CT scan slice, 512x512
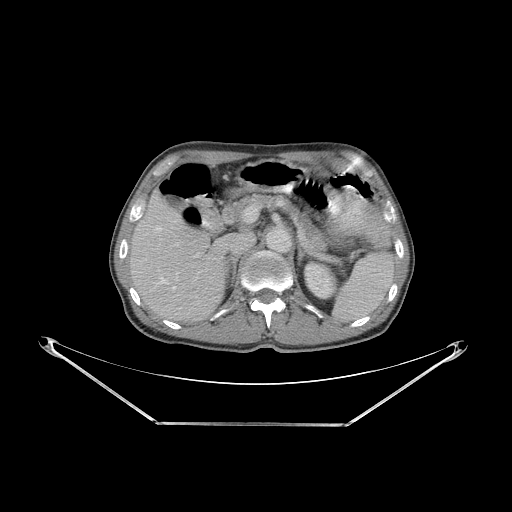 Liver: <box>131,188,229,321</box>.
Kidney: <box>305,264,332,297</box>.
Bone: <box>130,207,140,220</box>, <box>242,252,291,292</box>, <box>130,288,139,304</box>, <box>250,298,285,326</box>, <box>163,320,180,328</box>, <box>119,240,127,257</box>, <box>389,284,396,300</box>, <box>395,240,403,257</box>, <box>351,317,369,326</box>, <box>387,210,394,220</box>.